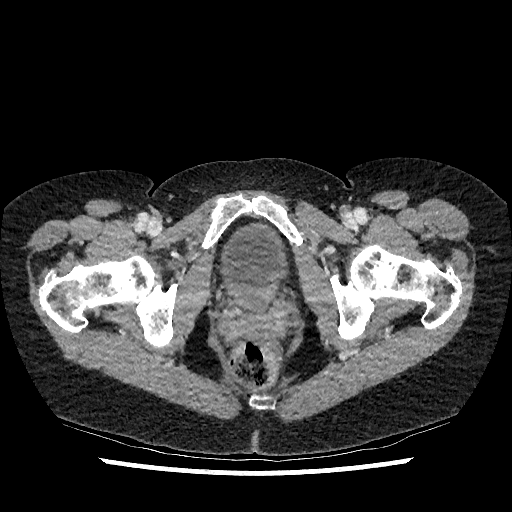

Pelvis. CT image. Urinary bladder: (left=214, top=216, right=290, bottom=292).